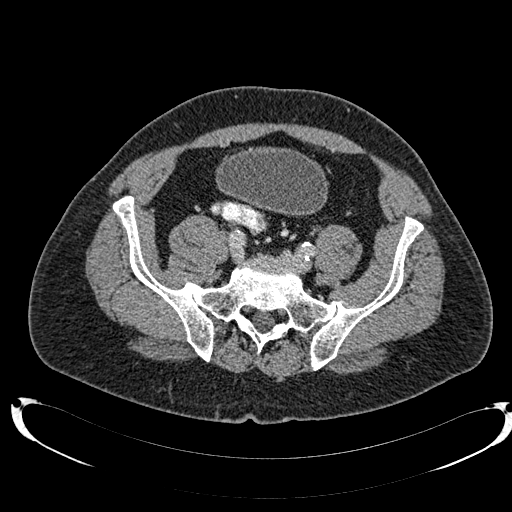 Lower abdomen. Image size 512x512. CT.
Segmented structures:
* urinary bladder: x1=219 y1=149 x2=327 y2=213